Slice index 169; Abdomen; Computed tomography
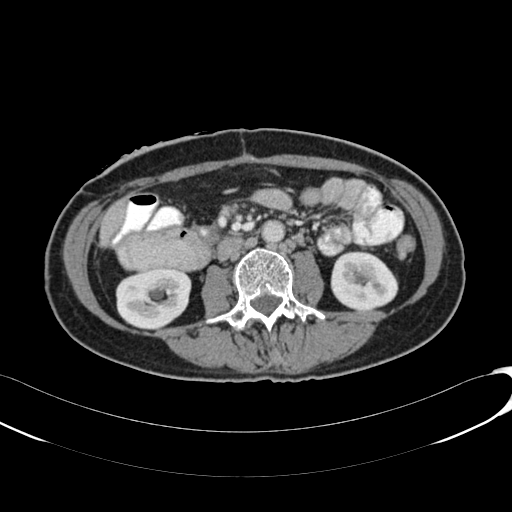
liver: [99,199,125,244] | kidney: [332,253,396,310], [117,268,185,328]